FLAIR MR.
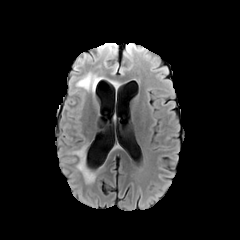
T1-weighted MR image.
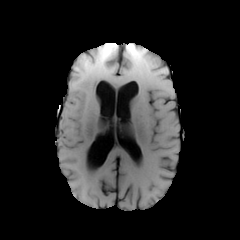
Post-contrast T1-weighted MR.
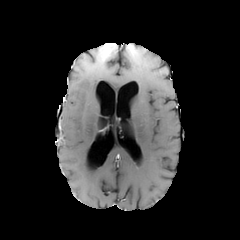
T2-weighted MR image.
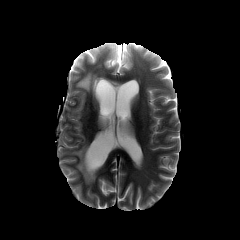
Brain
Enhancing tumor = [103, 45, 111, 57].
Edema = [120, 44, 133, 71], [76, 72, 103, 93], [82, 53, 104, 61], [104, 56, 118, 73], [75, 146, 95, 183].
Non-enhancing tumor core = [86, 44, 117, 63].